Slice index 203; Abdomen; Computed tomography

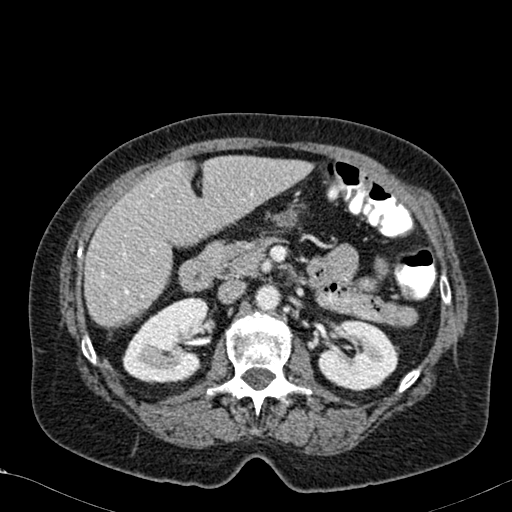

Kidney: 124,298,211,382; 319,321,396,389.
Liver: 85,157,312,326.